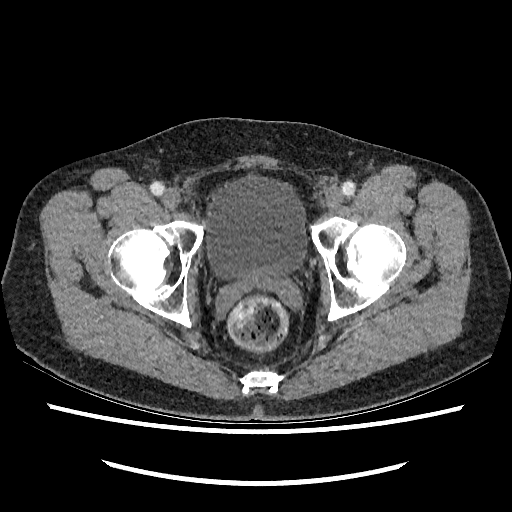
CT slice, Pelvis
The urinary bladder is bounded by rect(204, 172, 307, 280).